FLAIR MRI.
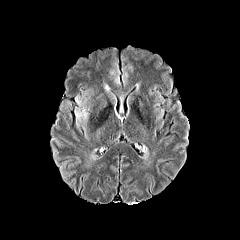
T1-weighted MR.
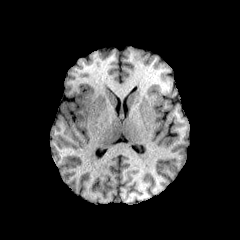
Post-contrast T1-weighted magnetic resonance.
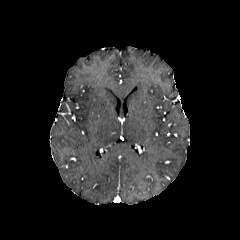
T2-weighted MR image.
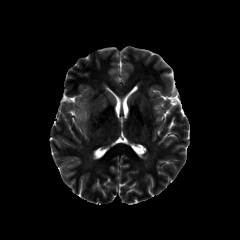
Image size 240x240. Brain.
{
  "edema": [
    "(74,96,89,130)"
  ]
}